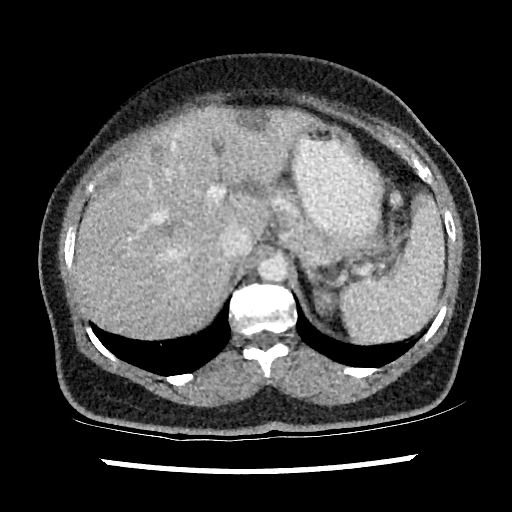 CT scan slice. Liver.

liver:
  - left=71, top=108, right=324, bottom=338
hepatic_lesion:
  - left=107, top=173, right=118, bottom=186
  - left=153, top=148, right=160, bottom=156
  - left=241, top=173, right=268, bottom=196
  - left=158, top=218, right=177, bottom=234
  - left=239, top=110, right=268, bottom=130